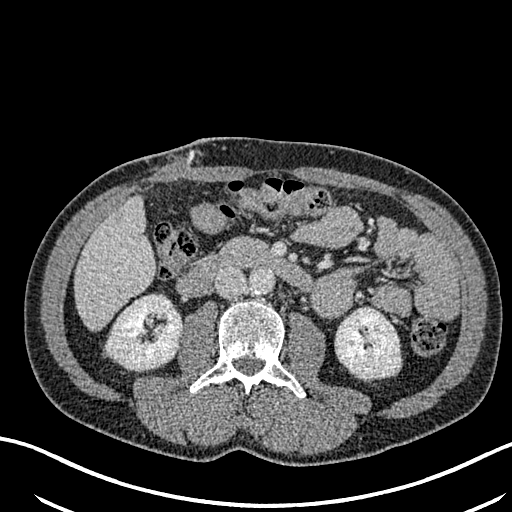

CT slice
Segmented structures:
- kidney: box=[108, 295, 181, 369]; box=[335, 308, 400, 378]
- liver: box=[74, 196, 153, 328]
- liver lesion: box=[115, 211, 123, 220]